Head; 240x240; Slice 91/155
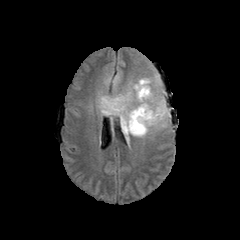
FLAIR MR.
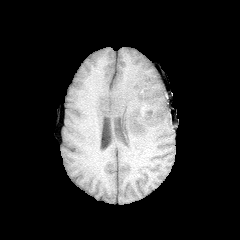
T1-weighted MRI.
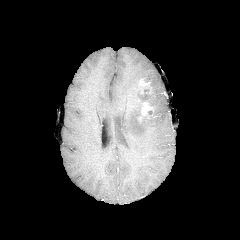
Same slice, post-contrast T1-weighted MR image.
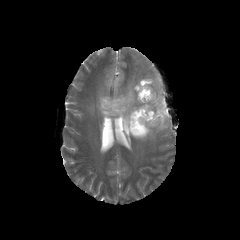
T2-weighted MR image.
* non-enhancing tumor core: rect(108, 93, 131, 118); rect(135, 80, 160, 125)
* edema: rect(99, 82, 171, 142); rect(140, 76, 158, 88)
* enhancing tumor: rect(138, 80, 148, 87); rect(138, 102, 152, 119)